240x240 px, Slice index 102, Brain
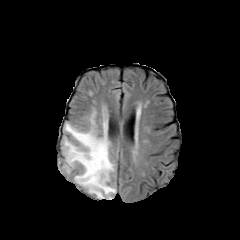
FLAIR MRI.
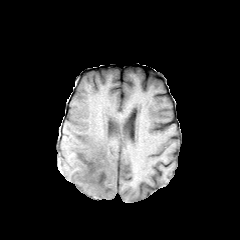
T1-weighted MRI.
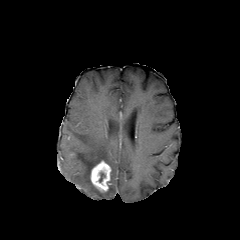
Post-contrast T1-weighted MR.
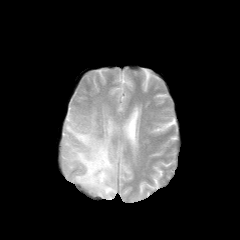
T2-weighted magnetic resonance of the same slice.
Enhancing tumor: [90, 160, 111, 192].
Edema: [63, 108, 116, 199].